CT image. Abdomen. Slice index 23. 512x512.

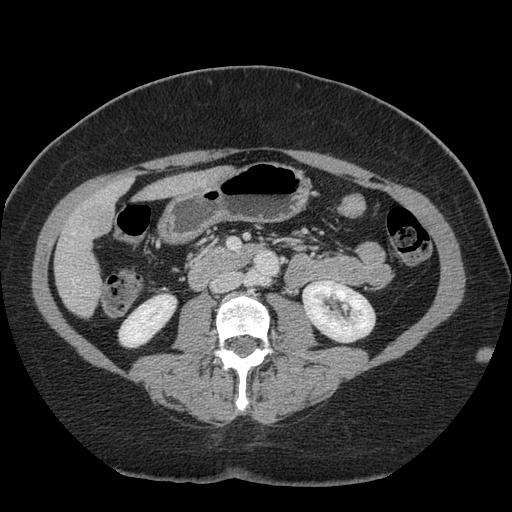 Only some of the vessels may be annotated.
Hepatic vessel at <box>73,280,77,284</box>.
Liver tumor at <box>78,204,112,232</box>.